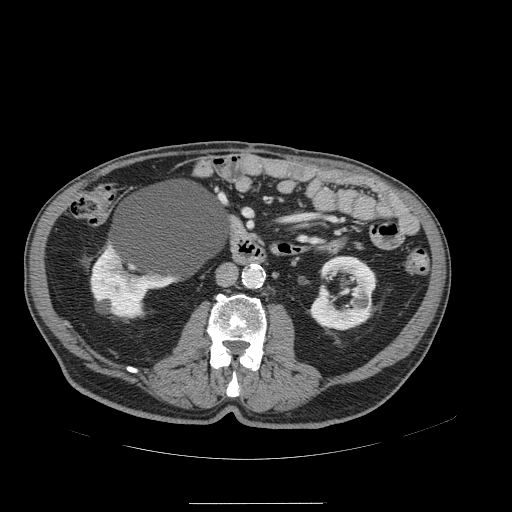 CT image.

Pancreas: bounding box left=249, top=232, right=267, bottom=246.